CT scan slice | Field of view 380x380 mm 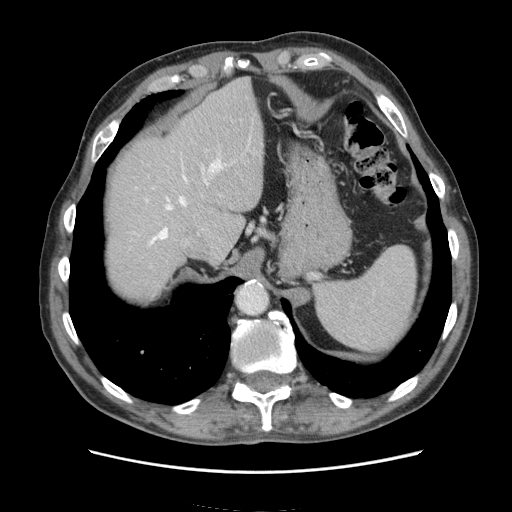

spleen: <bbox>314, 247, 416, 351</bbox>